Image size 240x240. Head.
FLAIR magnetic resonance.
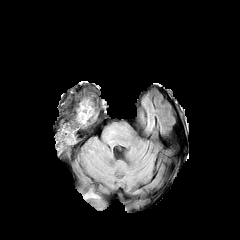
T1-weighted MRI.
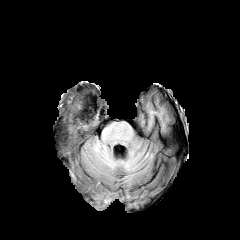
Post-contrast T1-weighted MR image.
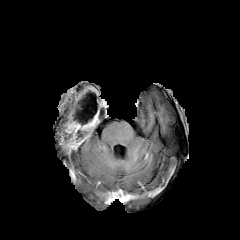
T2-weighted MR.
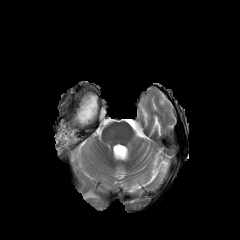
Non-enhancing tumor core: l=60, t=102, r=97, b=154.
Edema: l=83, t=189, r=99, b=199.
Enhancing tumor: l=60, t=127, r=77, b=147.